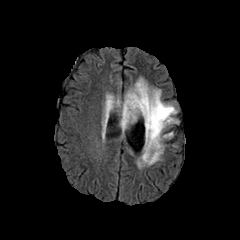
FLAIR MR image.
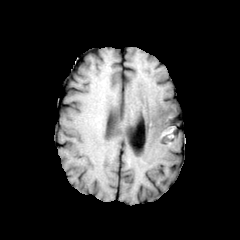
T1-weighted MR image.
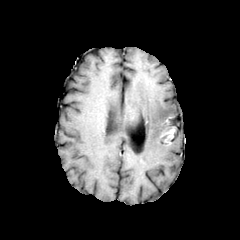
Post-contrast T1-weighted MR image.
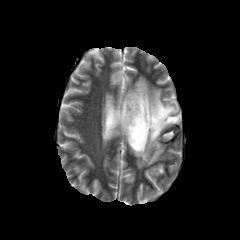
T2-weighted MR image.
240x240 px
3 non-enhancing tumor core regions are located at <box>166,116,177,122</box>, <box>142,104,173,133</box>, <box>125,102,133,116</box>. The edema appears at <box>102,77,179,169</box>.